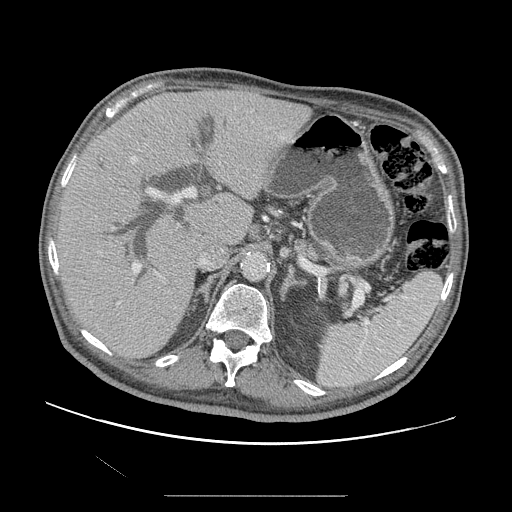 CT slice, Image size 512x512
pancreas:
  - <box>296,233,325,262</box>